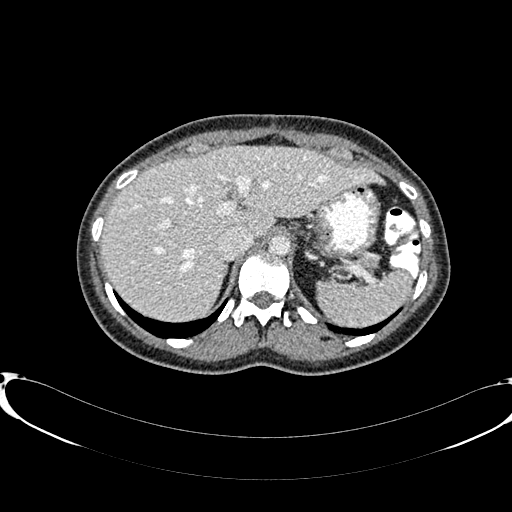
CT scan slice
{"liver": ["102,147,382,318"]}